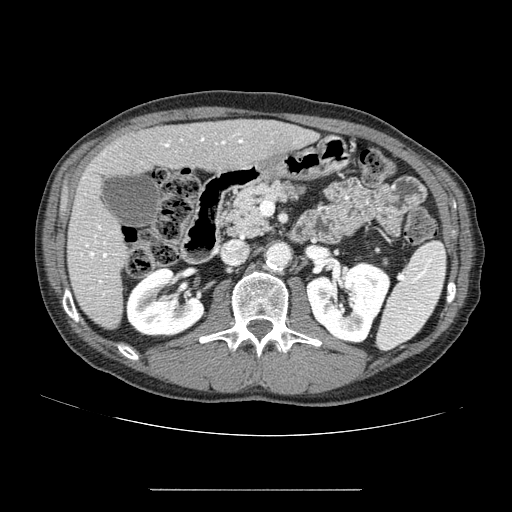
CT scan slice; Image size 512x512
pancreas:
  - 223, 181, 305, 237
pancreatic_tumor:
  - 282, 181, 305, 194